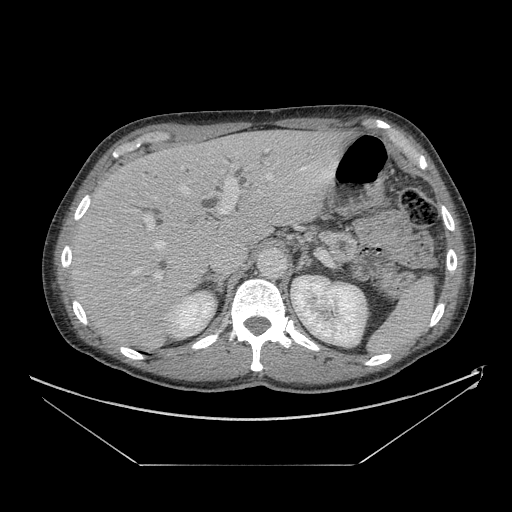 CT image

The pancreas is bounded by x1=318, y1=228, x2=357, y2=263.